FLAIR MR.
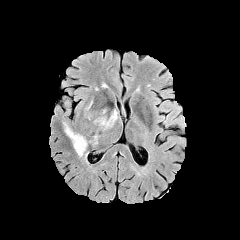
T1-weighted magnetic resonance.
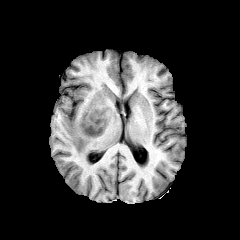
Post-contrast T1-weighted MR image.
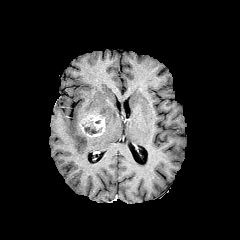
T2-weighted MR.
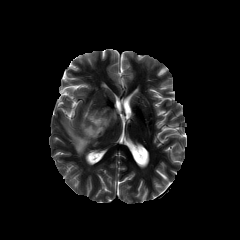
Head
<segmentation>
  <non-enhancing_tumor_core>box=[90, 127, 101, 135]</non-enhancing_tumor_core>
  <enhancing_tumor>box=[79, 113, 105, 138]</enhancing_tumor>
  <edema>box=[63, 121, 91, 157]; box=[105, 109, 119, 128]</edema>
</segmentation>